Slice 51/155. Field of view 240x240 mm. Image size 240x240.
FLAIR magnetic resonance.
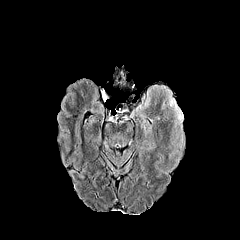
T1-weighted MR image.
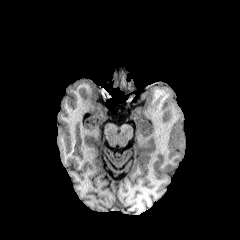
Post-contrast T1-weighted MR.
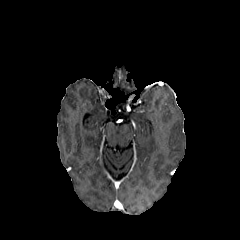
T2-weighted MR.
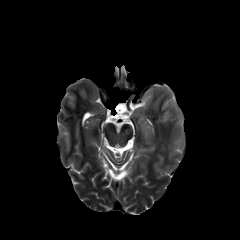
The edema is located at <bbox>168, 99, 182, 125</bbox>.